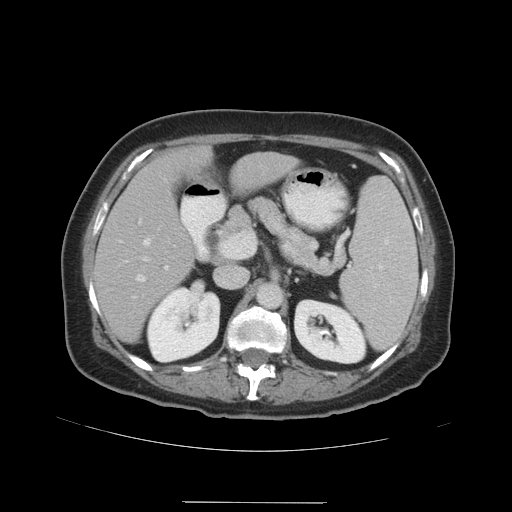

CT image; Abdomen
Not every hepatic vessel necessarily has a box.
9 hepatic vessel regions appear at (139,220,141,224), (137,274,145,281), (164,266,167,268), (164,178,166,181), (119,241,122,242), (132,296,135,298), (142,257,148,260), (142,295,143,296), (144,239,148,245).